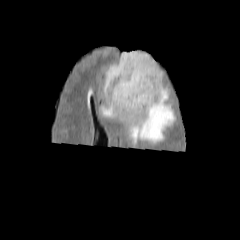
FLAIR magnetic resonance.
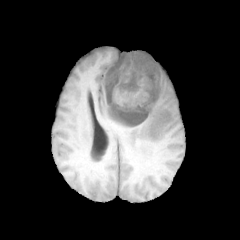
T1-weighted MRI of the same slice.
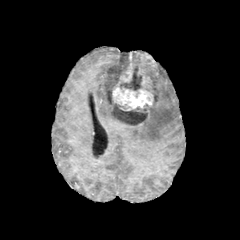
Post-contrast T1-weighted magnetic resonance.
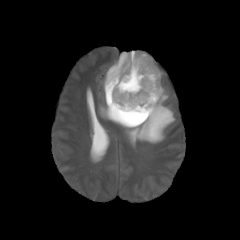
T2-weighted magnetic resonance.
240x240 px.
{"edema": ["l=99, t=84, r=174, b=147", "l=154, t=61, r=163, b=79"], "non-enhancing_tumor_core": ["l=104, t=89, r=151, b=125", "l=104, t=51, r=162, b=104"], "enhancing_tumor": ["l=112, t=63, r=154, b=111"]}